Slice 80 of 155 | Field of view 240 mm wide, 1.00 mm slice spacing | Head
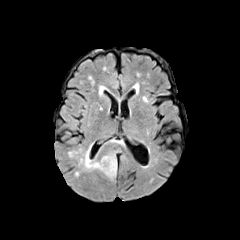
FLAIR MR image.
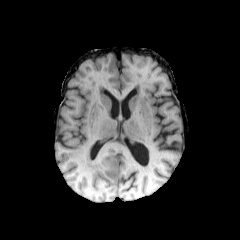
T1-weighted MRI.
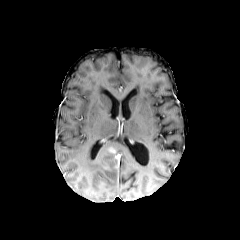
Same slice, post-contrast T1-weighted magnetic resonance.
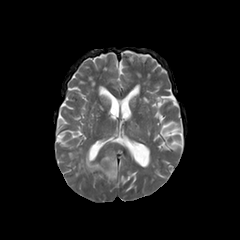
T2-weighted magnetic resonance.
The non-enhancing tumor core is located at region(100, 150, 120, 171). 2 edema regions are bounded by region(104, 138, 124, 146); region(79, 142, 116, 179). The enhancing tumor is located at region(115, 154, 121, 171).